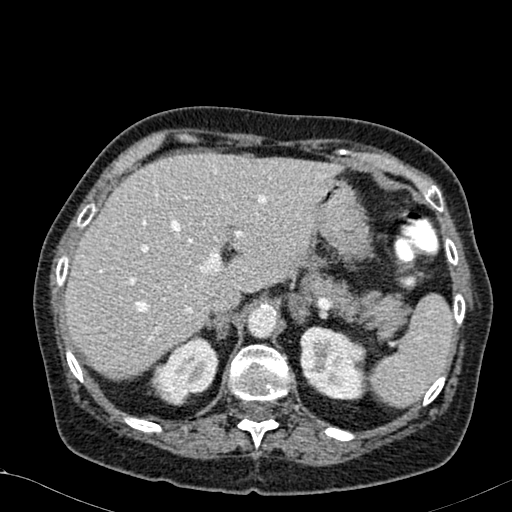 CT slice

{
  "kidney": [
    "l=152, t=338, r=217, b=403",
    "l=301, t=327, r=364, b=398"
  ],
  "liver": [
    "l=65, t=153, r=343, b=378"
  ]
}